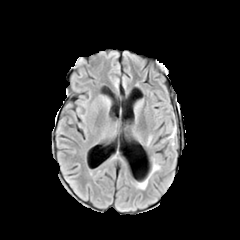
FLAIR magnetic resonance.
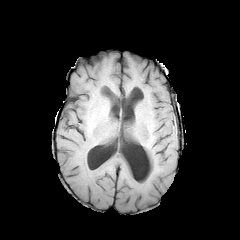
T1-weighted MR of the same slice.
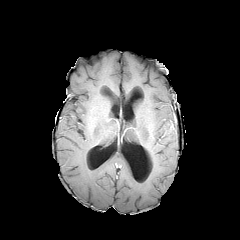
Post-contrast T1-weighted magnetic resonance.
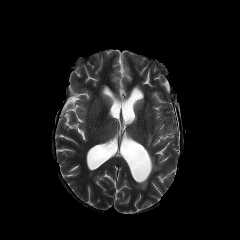
T2-weighted MRI.
240x240 px
{
  "edema": [
    {"x1": 167, "y1": 124, "x2": 175, "y2": 139},
    {"x1": 150, "y1": 158, "x2": 160, "y2": 174},
    {"x1": 136, "y1": 178, "x2": 148, "y2": 189}
  ]
}